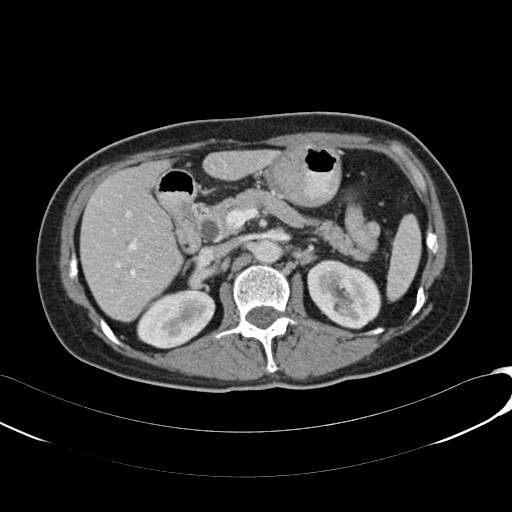
Computed tomography; 512x512
Kidney: region(308, 261, 379, 327); region(138, 291, 214, 347).
Liver: region(203, 150, 279, 180); region(81, 160, 181, 320).